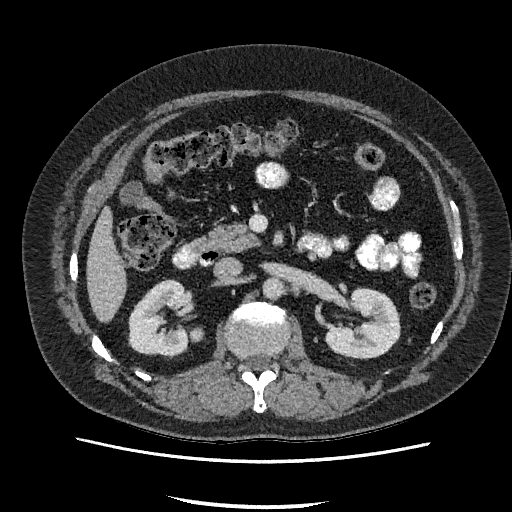

CT slice
• liver: 87, 208, 127, 321
• kidney: 130, 281, 187, 354; 326, 289, 399, 357